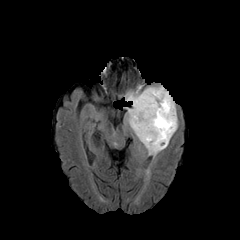
FLAIR magnetic resonance.
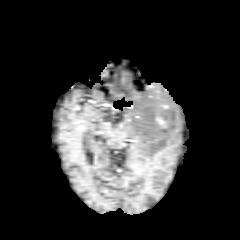
T1-weighted MRI.
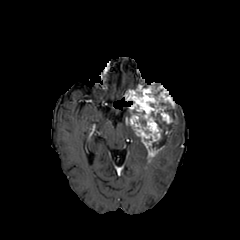
Post-contrast T1-weighted MR image of the same slice.
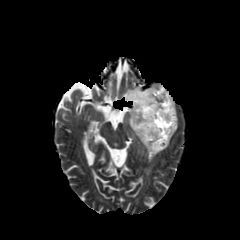
Same slice, T2-weighted MR image.
Brain
edema: [152, 119, 178, 159], [123, 109, 149, 155] | enhancing tumor: [125, 86, 176, 155] | non-enhancing tumor core: [156, 100, 174, 119], [151, 112, 174, 148]